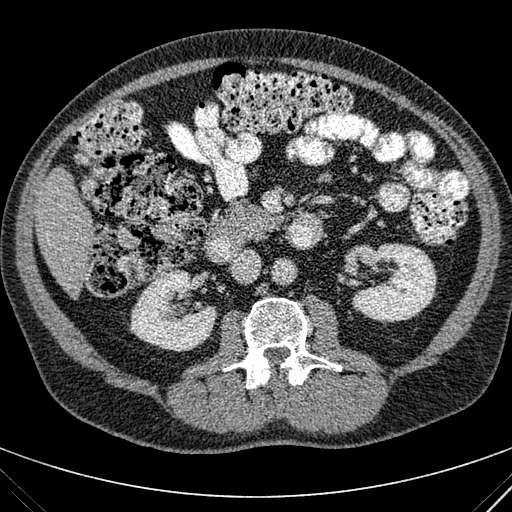 CT
Liver: bounding box (left=35, top=168, right=92, bottom=298).
Kidney: bounding box (left=131, top=270, right=216, bottom=351), (left=345, top=244, right=435, bottom=321).